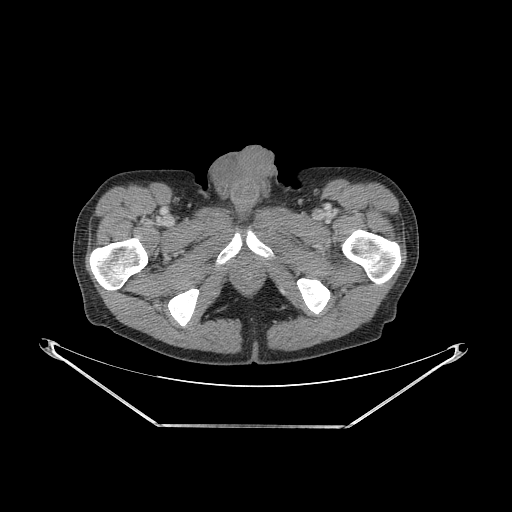 CT scan slice. <segmentation>
  <bone>x1=297, y1=278, x2=329, y2=313; x1=246, y1=230, x2=272, y2=257; x1=90, y1=238, x2=147, y2=290; x1=342, y1=229, x2=400, y2=284; x1=168, y1=289, x2=198, y2=325; x1=217, y1=233, x2=241, y2=263</bone>
</segmentation>